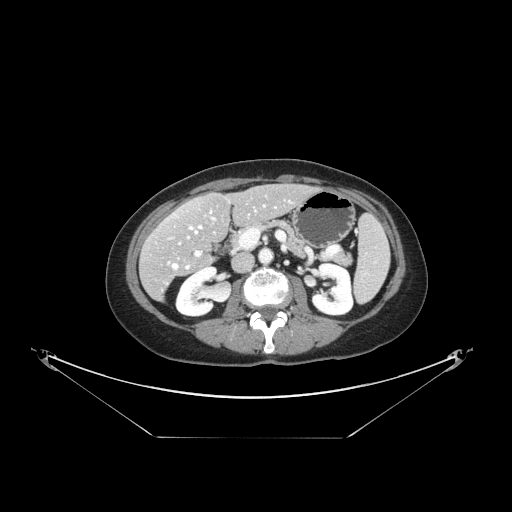

CT scan slice | 512x512 px
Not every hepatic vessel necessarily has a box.
Segmented structures:
- hepatic vessel: [196, 252, 199, 255]